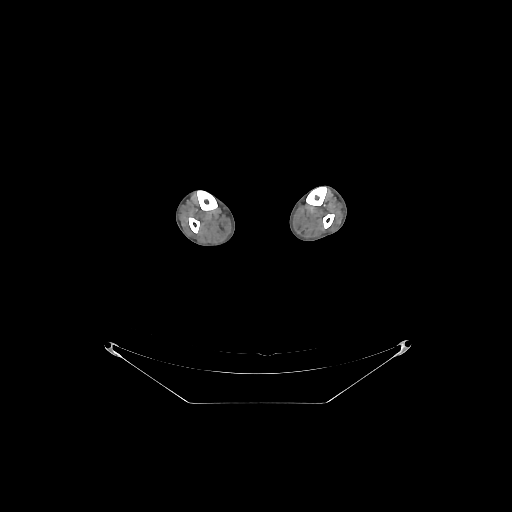 Computed tomography
4 bone regions are bounded by <bbox>188, 217, 199, 233</bbox>, <bbox>306, 187, 326, 205</bbox>, <bbox>197, 190, 217, 210</bbox>, <bbox>323, 214, 334, 228</bbox>.